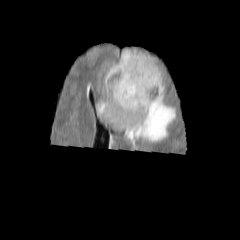
FLAIR magnetic resonance.
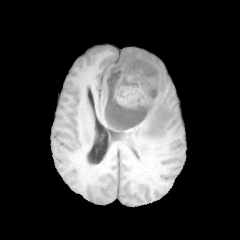
Same slice, T1-weighted MR.
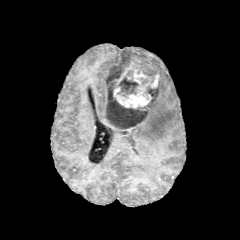
Post-contrast T1-weighted MR image of the same slice.
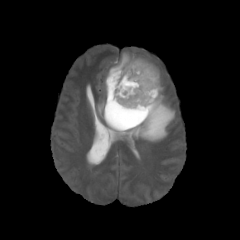
T2-weighted magnetic resonance.
240x240 px.
edema:
  - (122,50,159,72)
  - (99,95,107,116)
  - (104,84,176,148)
non-enhancing_tumor_core:
  - (104,51,159,129)
enhancing_tumor:
  - (113,63,159,107)